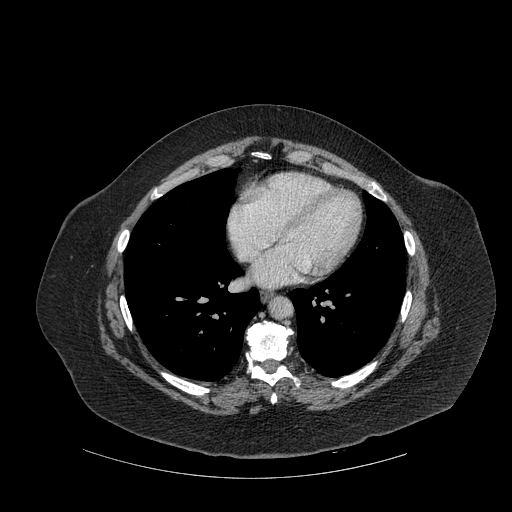

CT; 512x512 px

Bone = x1=332, y1=362, x2=376, y2=387; x1=253, y1=152, x2=269, y2=158; x1=246, y1=321, x2=299, y2=385; x1=404, y1=231, x2=414, y2=254; x1=162, y1=373, x2=208, y2=394; x1=118, y1=230, x2=128, y2=251; x1=120, y1=296, x2=131, y2=329; x1=401, y1=292, x2=411, y2=320.
Lung = x1=290, y1=191, x2=405, y2=376; x1=124, y1=168, x2=259, y2=380.